Slice 75/155; Head
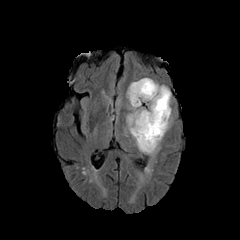
FLAIR magnetic resonance.
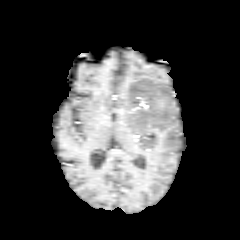
Same slice, T1-weighted magnetic resonance.
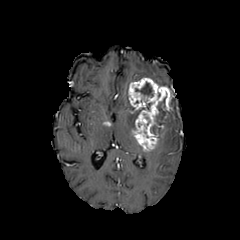
Post-contrast T1-weighted MRI.
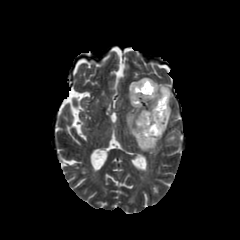
T2-weighted MR image.
2 non-enhancing tumor core regions are located at region(135, 82, 153, 111); region(150, 95, 166, 135). The edema is bounded by region(126, 84, 173, 155). The enhancing tumor lies within region(129, 78, 170, 149).